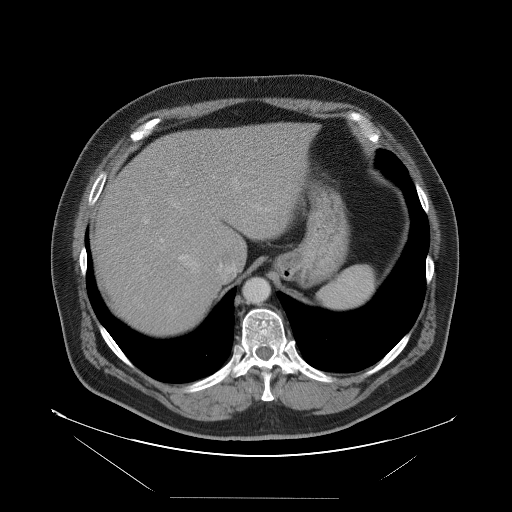
Abdomen; CT image

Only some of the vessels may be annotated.
<segmentation>
  <hepatic_vessel>180 255 187 259, 143 218 148 223, 192 268 194 270, 160 239 162 241</hepatic_vessel>
</segmentation>